CT slice, 512x512, Abdomen

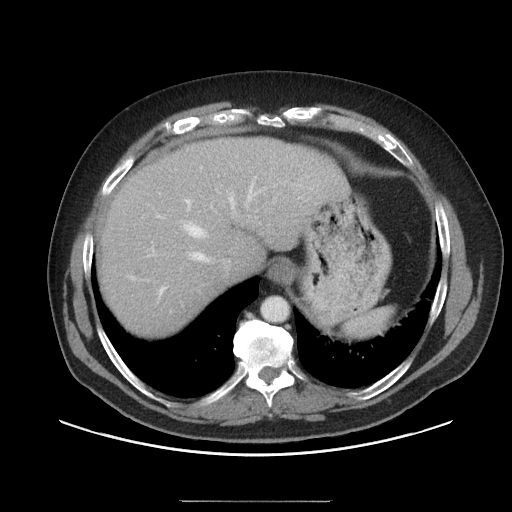

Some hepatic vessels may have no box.
8 hepatic vessel regions are located at <bbox>247, 183, 256, 202</bbox>, <bbox>184, 223, 205, 237</bbox>, <bbox>192, 252, 212, 262</bbox>, <bbox>160, 287, 165, 293</bbox>, <bbox>185, 199, 190, 210</bbox>, <bbox>157, 215, 160, 217</bbox>, <bbox>223, 260, 229, 265</bbox>, <bbox>228, 195, 234, 208</bbox>.